Abdomen; Image width 466 mm; Slice index 34; Image size 512x512; CT 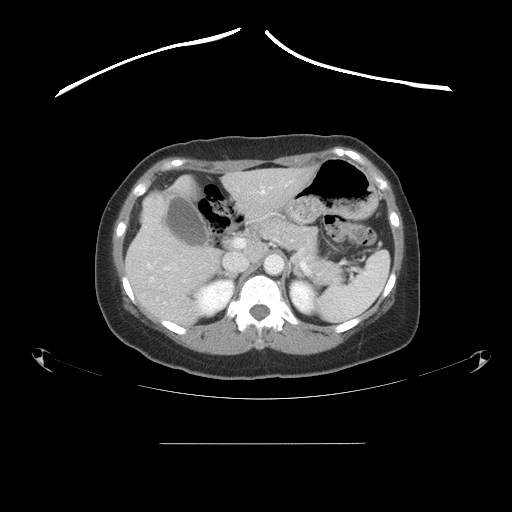
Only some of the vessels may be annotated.
Hepatic vessel at 183, 280, 184, 282; 145, 247, 146, 248; 150, 277, 153, 281; 164, 264, 176, 270; 224, 253, 247, 270; 147, 264, 151, 268; 269, 187, 271, 188; 260, 186, 264, 194; 156, 298, 158, 299; 285, 184, 287, 186; 235, 239, 244, 246.
Liver tumor at 141, 194, 163, 222.